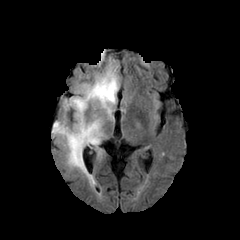
FLAIR MRI.
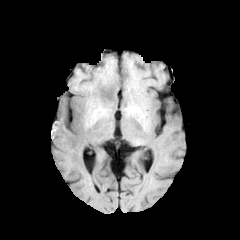
T1-weighted MR of the same slice.
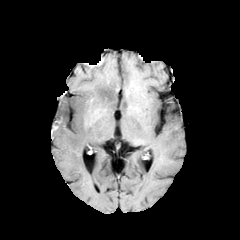
Post-contrast T1-weighted MR image.
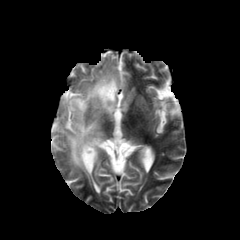
Same slice, T2-weighted magnetic resonance.
Image size 240x240
Findings:
* edema: <bbox>51, 60, 120, 185</bbox>